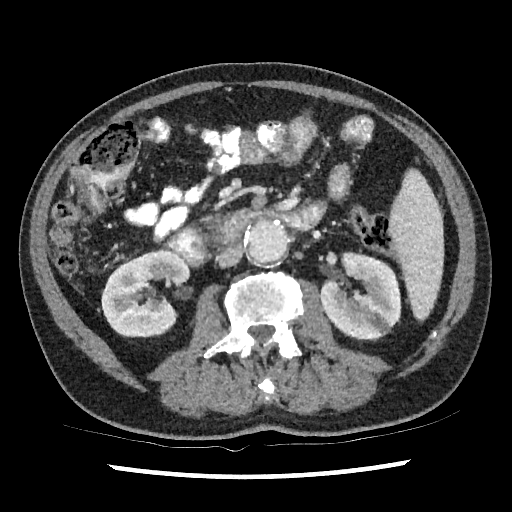
CT slice
kidney: [327, 252, 335, 263], [102, 250, 188, 336], [320, 253, 400, 338]